FLAIR MRI.
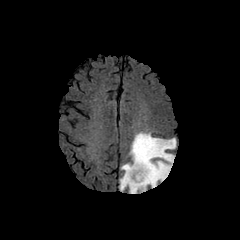
T1-weighted MRI.
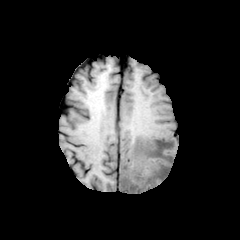
Post-contrast T1-weighted magnetic resonance.
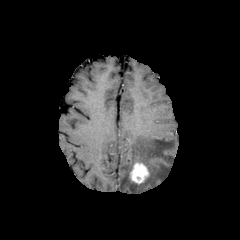
T2-weighted MR image.
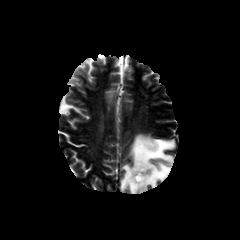
Head
enhancing_tumor:
  - <box>129,161,149,184</box>
edema:
  - <box>120,132,175,193</box>